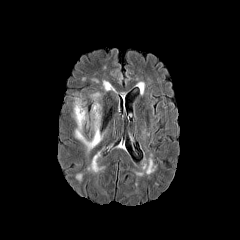
FLAIR MRI.
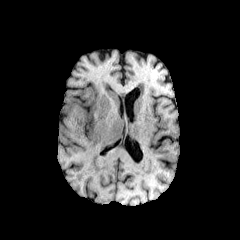
T1-weighted MRI.
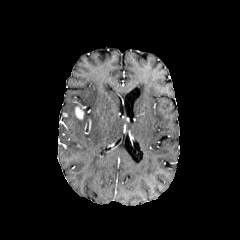
Same slice, post-contrast T1-weighted MR image.
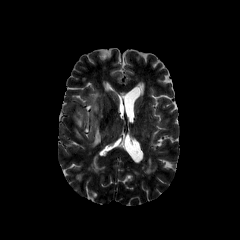
Same slice, T2-weighted magnetic resonance.
Head
<segmentation>
  <edema>75,114,82,127; 87,128,100,149</edema>
  <enhancing_tumor>75,107,82,118</enhancing_tumor>
</segmentation>